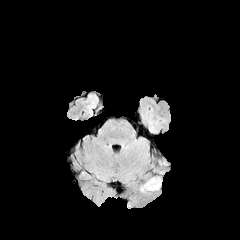
FLAIR MRI.
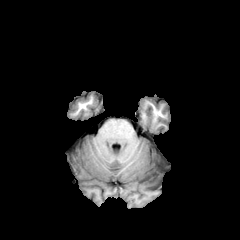
T1-weighted magnetic resonance.
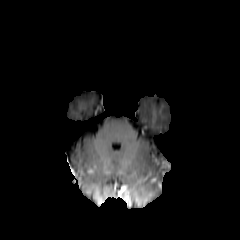
Post-contrast T1-weighted MR image.
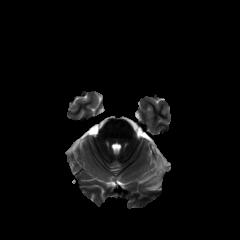
T2-weighted MR of the same slice.
240x240 px
Edema at region(156, 159, 168, 173); region(145, 175, 162, 190).